Brain
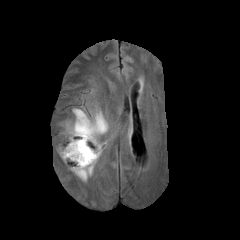
FLAIR MR.
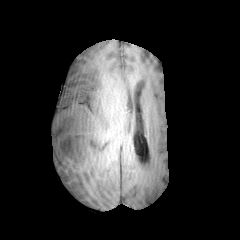
Same slice, T1-weighted magnetic resonance.
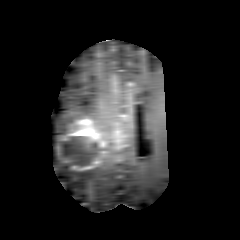
Same slice, post-contrast T1-weighted MRI.
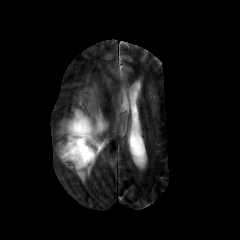
T2-weighted MRI.
{
  "non-enhancing_tumor_core": [
    "box(56, 121, 104, 171)"
  ],
  "enhancing_tumor": [
    "box(68, 118, 104, 147)"
  ],
  "edema": [
    "box(61, 108, 107, 134)",
    "box(70, 169, 92, 181)"
  ]
}